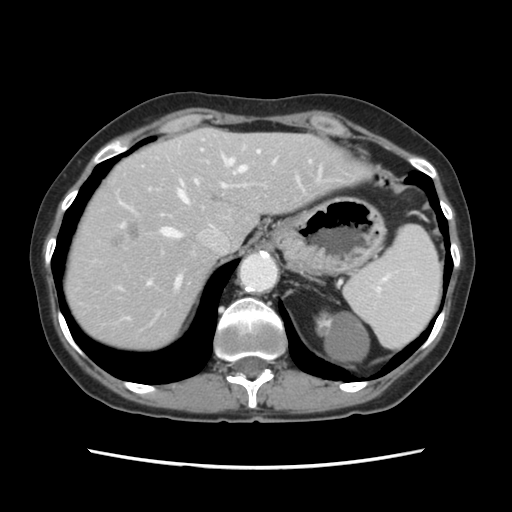

CT
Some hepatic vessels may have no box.
Hepatic vessel = box(178, 191, 186, 201); box(195, 180, 197, 183); box(181, 182, 182, 184); box(147, 282, 149, 285); box(223, 157, 232, 165); box(162, 228, 179, 237); box(222, 184, 225, 187); box(122, 224, 123, 226); box(257, 150, 259, 152); box(238, 166, 245, 171).
Liver tumor = box(129, 224, 139, 238).